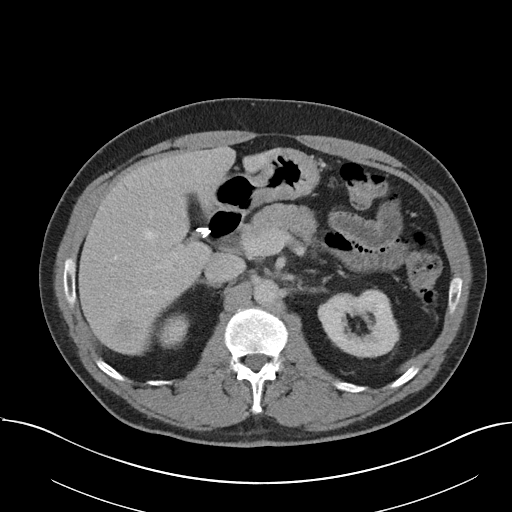

CT. Abdomen. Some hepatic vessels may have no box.
The liver tumor is at bbox(113, 320, 141, 343). 9 hepatic vessel regions appear at bbox(124, 294, 126, 295); bbox(180, 261, 182, 263); bbox(168, 184, 170, 186); bbox(115, 256, 116, 259); bbox(165, 290, 175, 293); bbox(196, 170, 197, 172); bbox(195, 187, 201, 193); bbox(145, 231, 155, 238); bbox(146, 291, 154, 293).